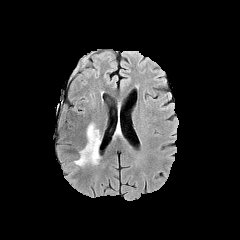
FLAIR magnetic resonance.
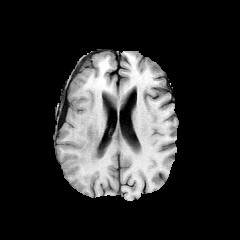
T1-weighted MRI of the same slice.
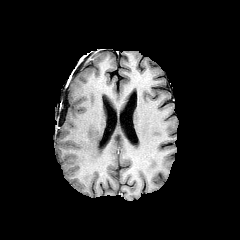
Post-contrast T1-weighted MR.
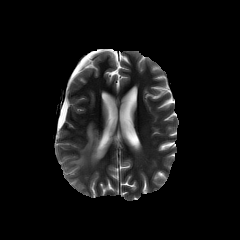
T2-weighted magnetic resonance of the same slice.
240x240
Edema: bounding box (x1=74, y1=122, x2=101, y2=166).